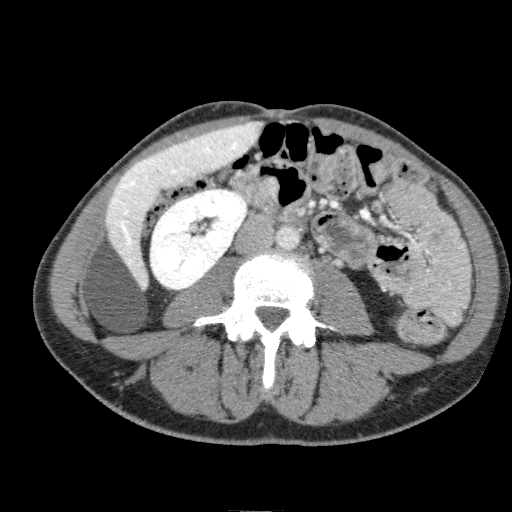

CT image | Liver

{
  "liver": [
    "bbox(107, 121, 263, 288)"
  ],
  "kidney": [
    "bbox(150, 190, 246, 288)"
  ]
}